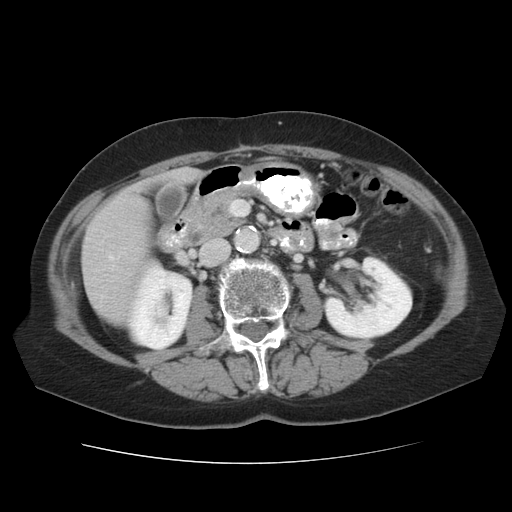

CT, Image size 512x512, Liver
Kidney = {"x1": 324, "y1": 258, "x2": 411, "y2": 337}, {"x1": 129, "y1": 265, "x2": 191, "y2": 348}.
Liver = {"x1": 82, "y1": 166, "x2": 208, "y2": 328}.
Bone = {"x1": 217, "y1": 258, "x2": 290, "y2": 391}.